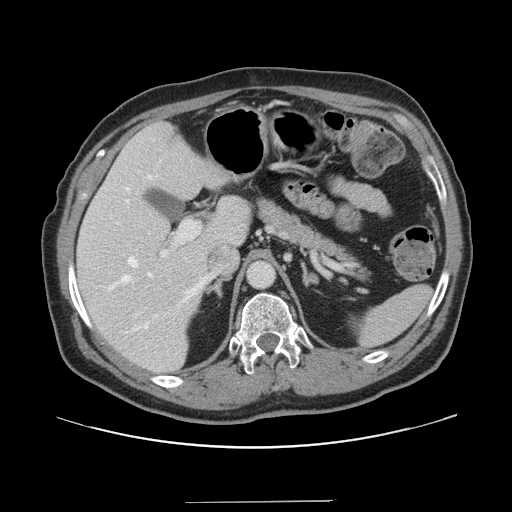
CT scan slice, Liver
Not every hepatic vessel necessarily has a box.
Findings:
* hepatic vessel: region(174, 220, 199, 245); region(109, 285, 114, 288); region(148, 273, 151, 276); region(153, 314, 158, 317); region(161, 250, 167, 256); region(125, 187, 129, 190); region(125, 322, 149, 332); region(121, 275, 130, 282); region(177, 274, 212, 307); region(128, 257, 137, 266); region(148, 175, 151, 178)